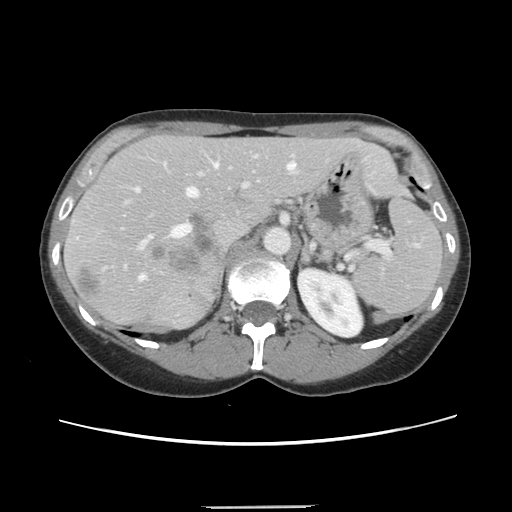

CT image

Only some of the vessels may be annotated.
{
  "liver_tumor": [
    "region(78, 269, 97, 295)"
  ],
  "hepatic_vessel": [
    "region(287, 163, 294, 172)",
    "region(242, 183, 247, 186)",
    "region(164, 162, 165, 165)",
    "region(123, 264, 125, 266)",
    "region(138, 235, 151, 248)",
    "region(199, 173, 201, 174)",
    "region(186, 187, 197, 196)",
    "region(169, 224, 190, 236)",
    "region(211, 161, 217, 167)",
    "region(139, 275, 145, 279)",
    "region(254, 155, 256, 157)",
    "region(124, 201, 127, 202)",
    "region(134, 187, 139, 191)"
  ]
}